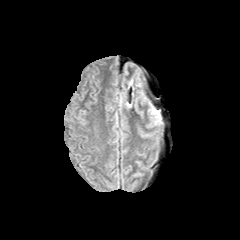
FLAIR magnetic resonance.
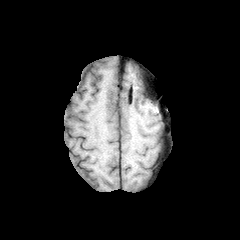
Same slice, T1-weighted MRI.
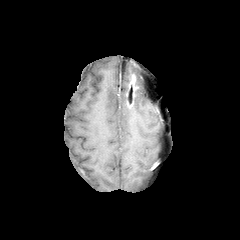
Post-contrast T1-weighted MR image of the same slice.
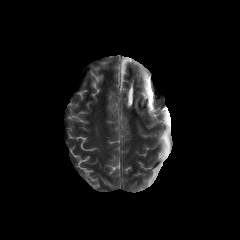
Same slice, T2-weighted MRI.
Brain
Edema = box(128, 83, 141, 103); box(140, 91, 149, 105); box(148, 107, 161, 127).